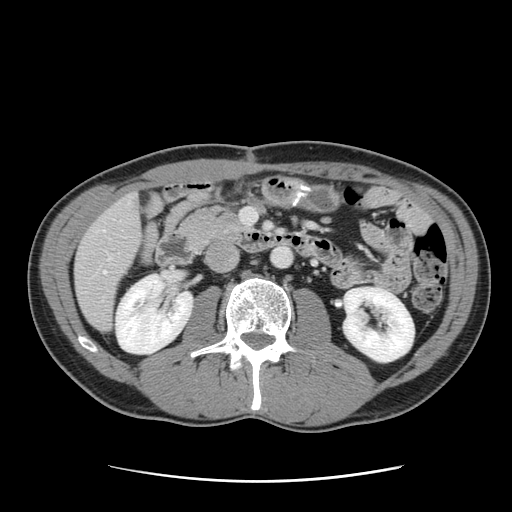 Abdomen; 512x512; Computed tomography

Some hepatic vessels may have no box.
Hepatic vessel = l=108, t=257, r=110, b=259; l=103, t=271, r=105, b=272.